Slice index 350. CT slice. 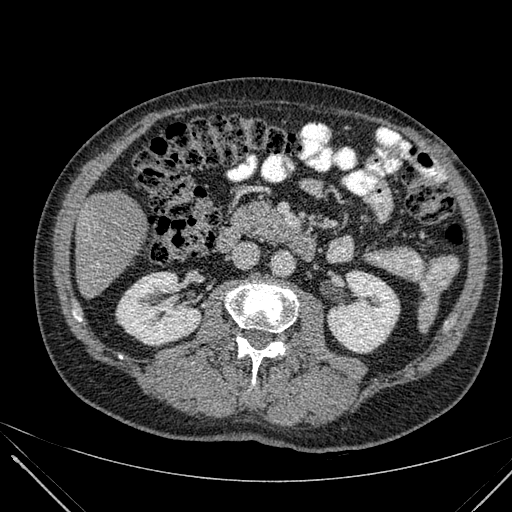
2 kidney regions are located at <bbox>328, 272, 399, 352</bbox>, <bbox>116, 272, 200, 344</bbox>. The liver is bounded by <bbox>76, 191, 149, 295</bbox>.